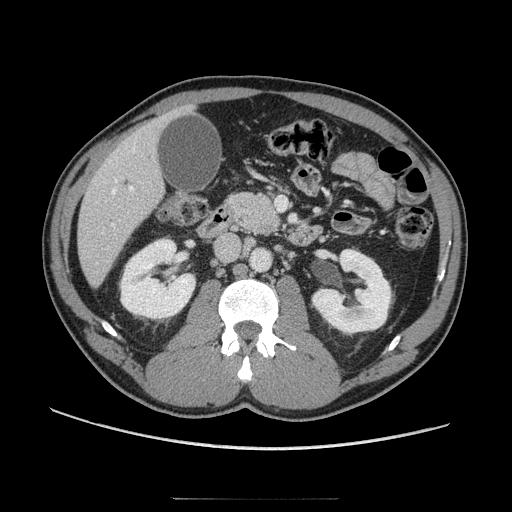
CT slice. Image size 512x512. Abdomen. {"pancreas": ["[223,191,280,236]"]}